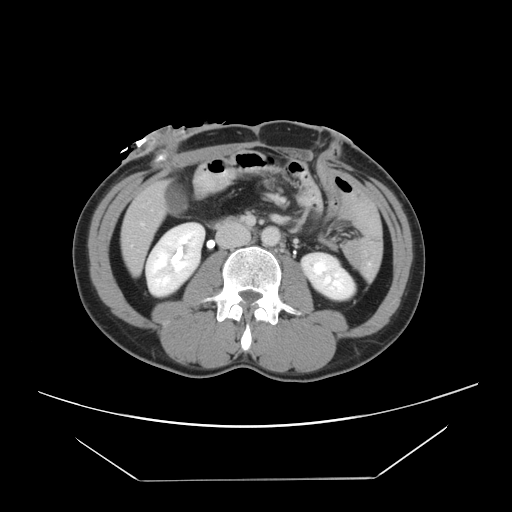
512x512. CT image.
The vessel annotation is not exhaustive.
<segmentation>
  <hepatic_vessel>127,237,127,240; 140,222,148,230; 131,244,133,246</hepatic_vessel>
</segmentation>